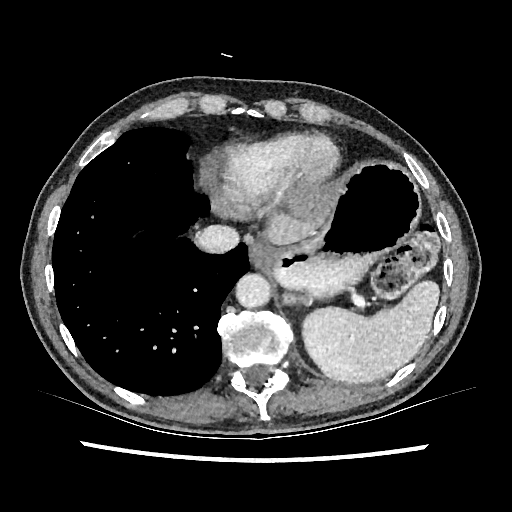
CT image
<segmentation>
  <liver>[289,180,342,199], [268,211,326,243]</liver>
  <liver_lesion>[287,194,336,220]</liver_lesion>
</segmentation>